Slice 77/155; Image size 240x240
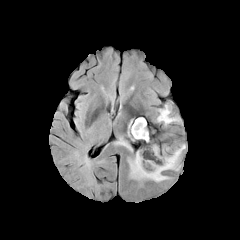
FLAIR MR.
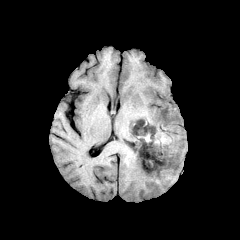
T1-weighted MR.
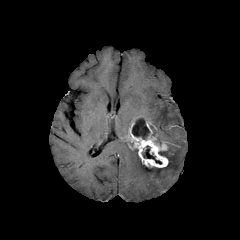
Same slice, post-contrast T1-weighted MR.
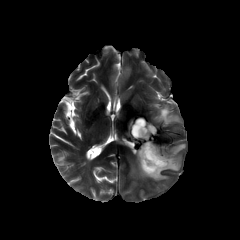
T2-weighted MR.
<segmentation>
  <edema>{"x1": 114, "y1": 137, "x2": 132, "y2": 151}, {"x1": 156, "y1": 103, "x2": 180, "y2": 125}, {"x1": 129, "y1": 143, "x2": 185, "y2": 181}</edema>
  <non-enhancing_tumor_core>{"x1": 142, "y1": 145, "x2": 161, "y2": 164}, {"x1": 141, "y1": 159, "x2": 162, "y2": 170}, {"x1": 132, "y1": 118, "x2": 150, "y2": 140}</non-enhancing_tumor_core>
  <enhancing_tumor>{"x1": 128, "y1": 120, "x2": 168, "y2": 167}</enhancing_tumor>
</segmentation>